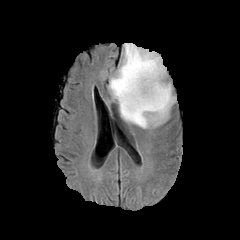
FLAIR MRI.
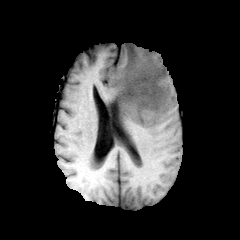
T1-weighted MR.
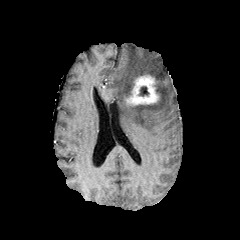
Post-contrast T1-weighted MR image.
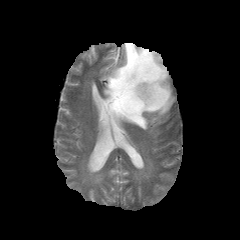
Same slice, T2-weighted MRI.
Head.
Edema = bbox(105, 43, 175, 128).
Enhancing tumor = bbox(123, 74, 159, 108).
Non-enhancing tumor core = bbox(140, 86, 148, 96).